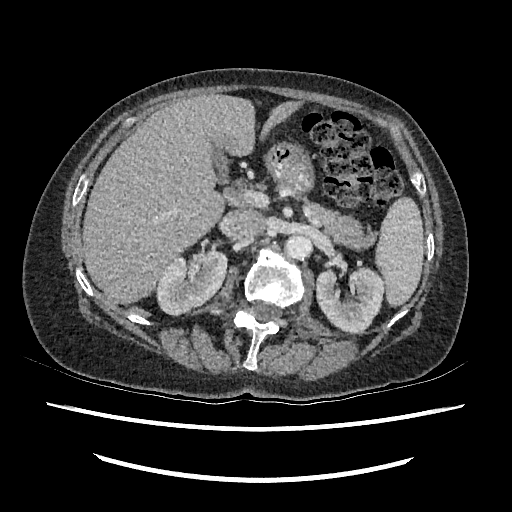 Liver. Computed tomography.

Liver: x1=83, y1=95, x2=255, y2=302; x1=260, y1=101, x2=302, y2=140.
Kidney: x1=157, y1=250, x2=226, y2=314; x1=316, y1=255, x2=385, y2=332.